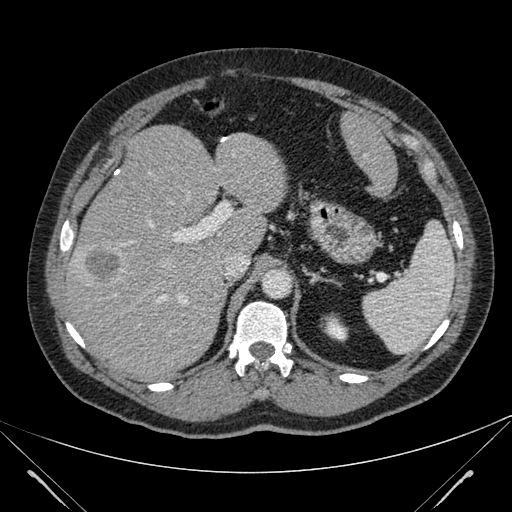
512x512 px | Computed tomography
Findings:
- focal liver lesion: [84,245,122,284]
- liver: [54,125,286,382], [341,111,397,196]
- kidney: [327,319,345,339]